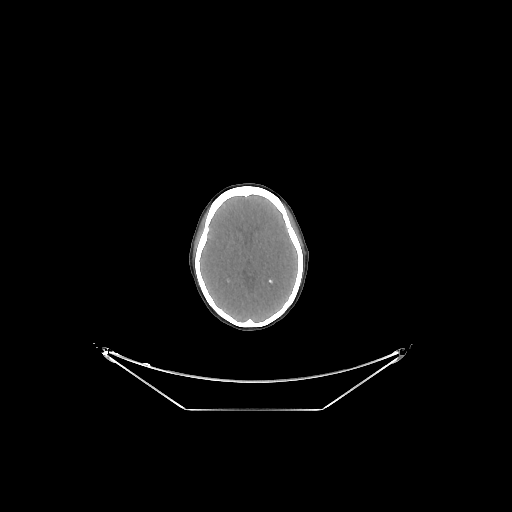
CT. 512x512.
Segmented structures:
* brain: left=199, top=194, right=297, bottom=322